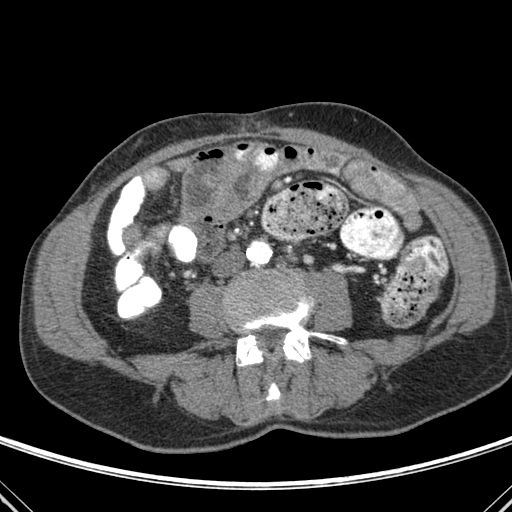
512x512. CT scan slice.

2 bone regions appear at 226,271,345,366; 267,382,280,401.